CT scan slice 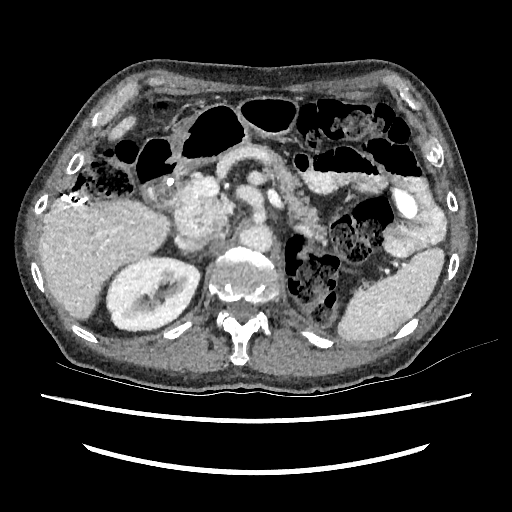
* kidney: region(107, 258, 199, 330)
* liver: region(110, 117, 134, 138); region(40, 201, 168, 318)